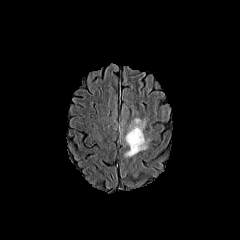
FLAIR MRI.
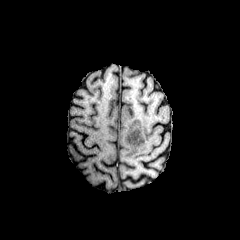
T1-weighted magnetic resonance.
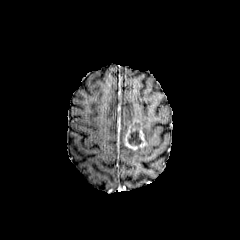
Post-contrast T1-weighted MRI.
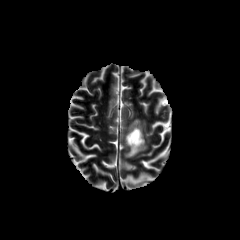
T2-weighted magnetic resonance.
enhancing_tumor:
  - [x1=139, y1=127, x2=147, y2=148]
  - [x1=124, y1=126, x2=137, y2=150]
non-enhancing_tumor_core:
  - [x1=127, y1=120, x2=145, y2=155]